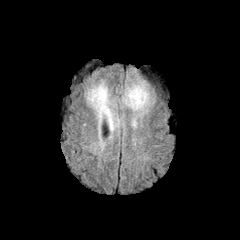
FLAIR MR.
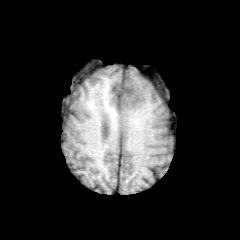
Same slice, T1-weighted magnetic resonance.
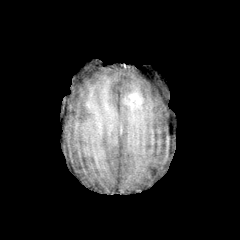
Post-contrast T1-weighted magnetic resonance.
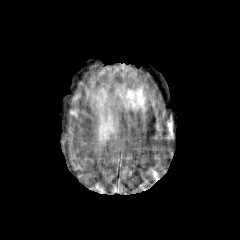
T2-weighted magnetic resonance.
Brain. 240x240.
{"enhancing_tumor": ["bbox=[124, 90, 142, 109]"], "edema": ["bbox=[88, 84, 115, 131]", "bbox=[122, 84, 148, 111]"]}